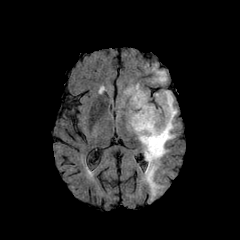
FLAIR MRI.
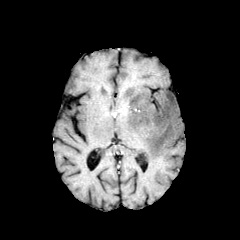
T1-weighted magnetic resonance.
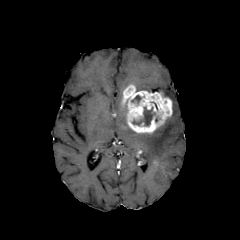
Post-contrast T1-weighted magnetic resonance of the same slice.
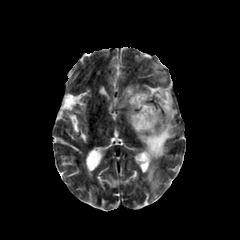
T2-weighted MR of the same slice.
Annotated regions:
• non-enhancing tumor core: (144,108,152,125)
• enhancing tumor: (123,85,173,134)
• edema: (137,104,177,187), (156,70,167,83), (163,90,173,101)